CT. Liver. 512x512. 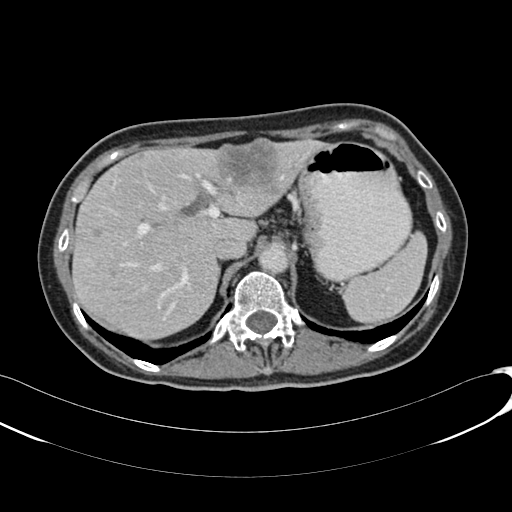

Findings:
• liver: <bbox>73, 140, 328, 337</bbox>, <bbox>227, 142, 257, 148</bbox>
• liver lesion: <bbox>94, 227, 100, 236</bbox>, <bbox>216, 140, 279, 194</bbox>